FLAIR MR image.
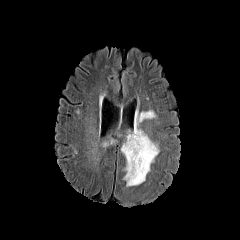
T1-weighted magnetic resonance.
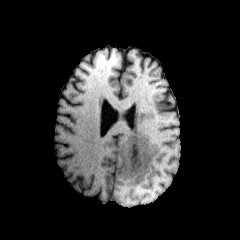
Post-contrast T1-weighted MRI.
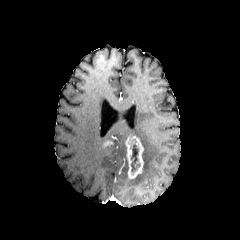
T2-weighted MRI.
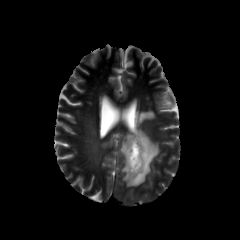
Image size 240x240.
<segmentation>
  <enhancing_tumor>(left=125, top=135, right=144, bottom=179)</enhancing_tumor>
  <non-enhancing_tumor_core>(left=130, top=144, right=139, bottom=171)</non-enhancing_tumor_core>
  <edema>(left=121, top=104, right=159, bottom=187)</edema>
</segmentation>